FLAIR MR.
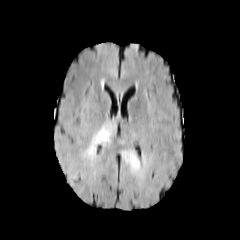
T1-weighted MR image.
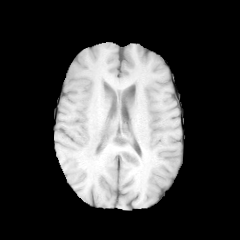
Post-contrast T1-weighted MR image.
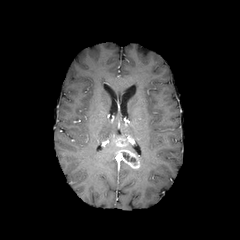
T2-weighted MR.
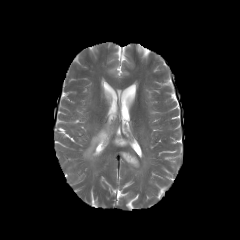
Brain
{"non-enhancing_tumor_core": ["121, 152, 136, 165"], "enhancing_tumor": ["114, 137, 140, 168"], "edema": ["83, 124, 112, 158"]}